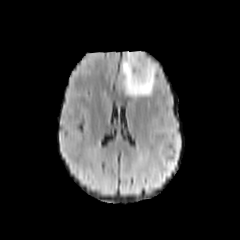
FLAIR MRI.
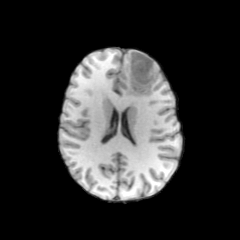
Same slice, T1-weighted MRI.
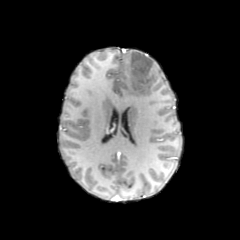
Post-contrast T1-weighted MR.
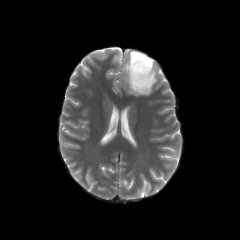
T2-weighted magnetic resonance.
Head
non-enhancing_tumor_core:
  - bbox(129, 52, 154, 94)
edema:
  - bbox(122, 50, 143, 95)
  - bbox(150, 60, 156, 93)